CT image.
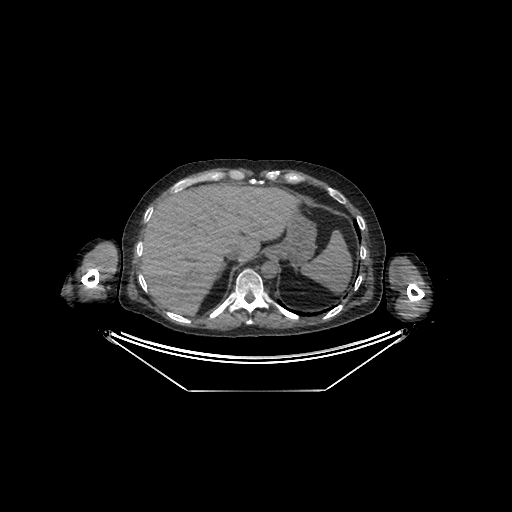

The liver is located at 136 180 296 315.